FLAIR MR.
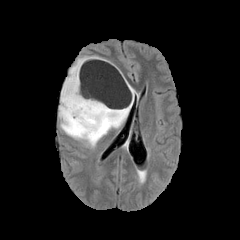
T1-weighted magnetic resonance.
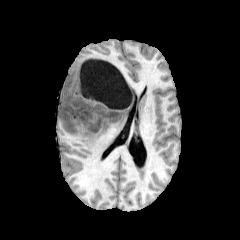
Post-contrast T1-weighted MRI.
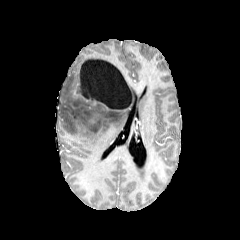
T2-weighted MRI.
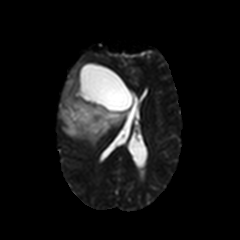
Head
• non-enhancing tumor core: l=89, t=119, r=99, b=131; l=62, t=102, r=92, b=131; l=76, t=74, r=122, b=120
• edema: l=58, t=56, r=137, b=147